Abdomen, CT
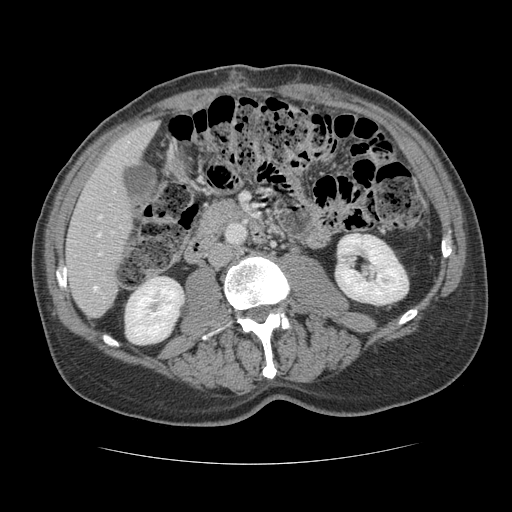

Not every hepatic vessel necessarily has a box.
Hepatic vessel — x1=98, y1=215, x2=100, y2=218; x1=99, y1=253, x2=100, y2=254; x1=93, y1=286, x2=97, y2=289; x1=97, y1=233, x2=100, y2=236.